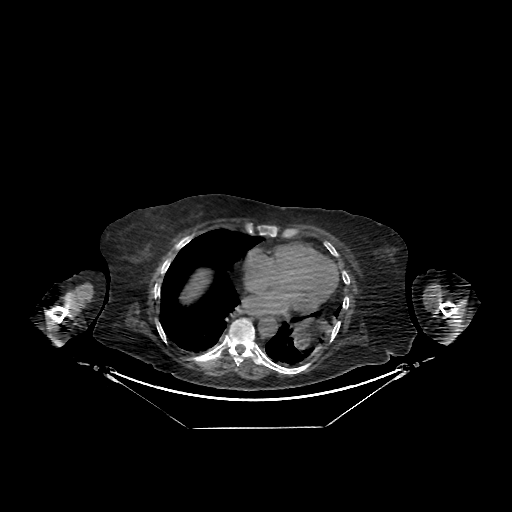
CT slice | Liver

liver:
  - <bbox>179, 269, 211, 303</bbox>